CT; Slice 124/131
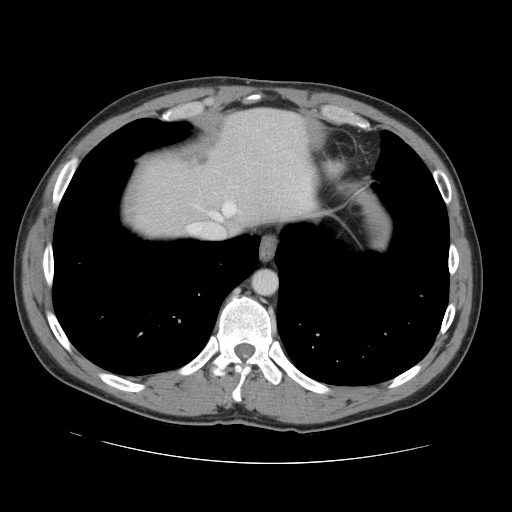 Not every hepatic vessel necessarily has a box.
hepatic_vessel:
  - 209,201,238,220
  - 292,196,299,198
  - 275,191,277,194
  - 296,206,299,206
  - 300,202,301,205
  - 194,206,197,207